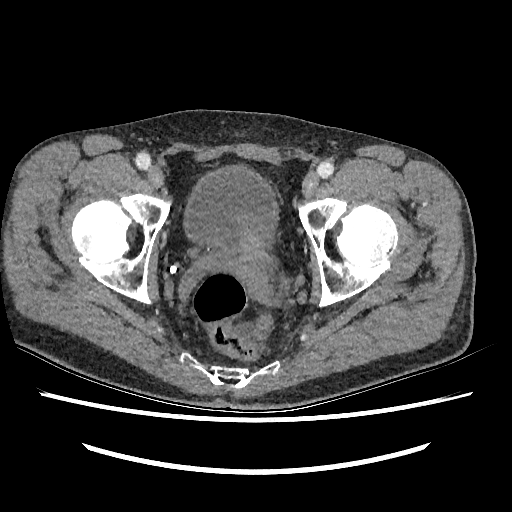 CT slice; Pelvis
Urinary bladder: bounding box box(183, 171, 275, 249).